FLAIR MRI.
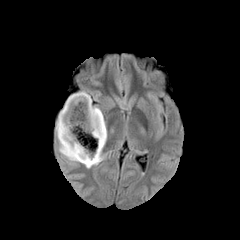
T1-weighted magnetic resonance.
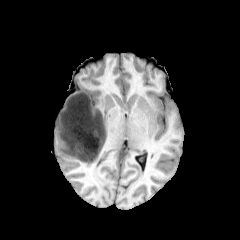
Post-contrast T1-weighted MR image.
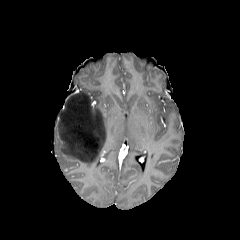
T2-weighted MR image.
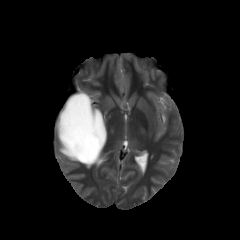
240x240 px. Head.
Findings:
* non-enhancing tumor core: 56:91:105:161
* edema: 95:106:107:146, 55:124:99:168